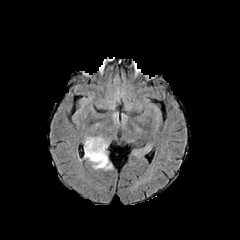
FLAIR MR image.
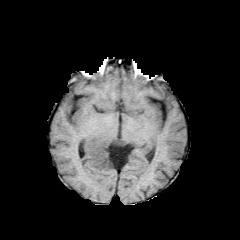
T1-weighted MR.
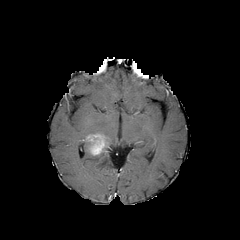
Post-contrast T1-weighted MRI of the same slice.
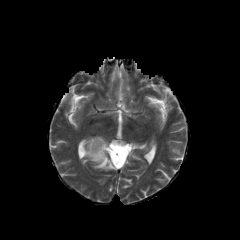
T2-weighted MRI of the same slice.
Brain. Image size 240x240.
edema: box(83, 142, 112, 170) | enhancing tumor: box(82, 135, 109, 156)